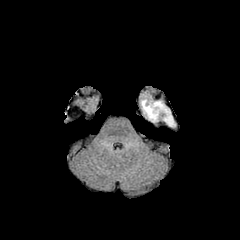
FLAIR MR.
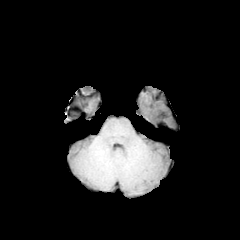
Same slice, T1-weighted MR.
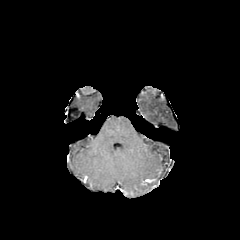
Post-contrast T1-weighted magnetic resonance.
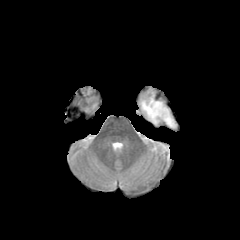
T2-weighted MRI of the same slice.
Head
Edema — [140,95,175,127].